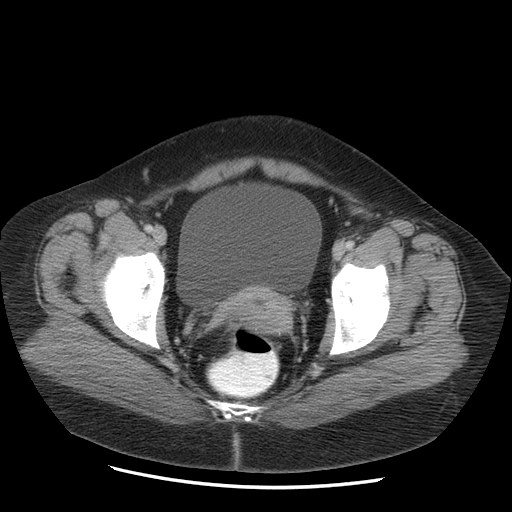
CT image
The urinary bladder is at <bbox>178, 184, 320, 297</bbox>.